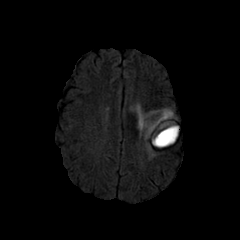
FLAIR MR image.
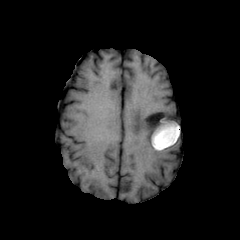
T1-weighted MRI.
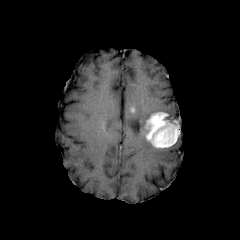
Post-contrast T1-weighted MR image.
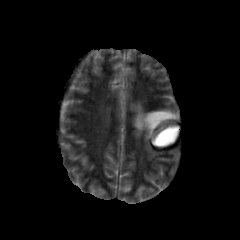
T2-weighted MR.
Findings:
* enhancing tumor: l=144, t=112, r=178, b=147
* non-enhancing tumor core: l=166, t=112, r=177, b=125
* edema: l=129, t=102, r=175, b=159